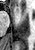

MRI
Anterior hippocampus = <box>16,8,17,11</box>.